CT. Slice 38 of 93. 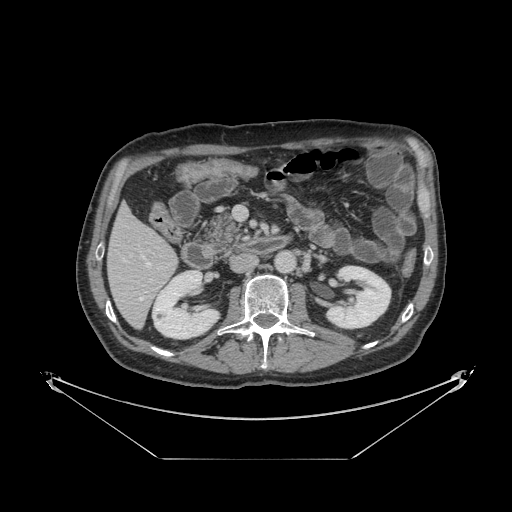 • pancreas: x1=201, y1=212, x2=239, y2=251